Slice index 315, 512x512 px, CT image, Liver
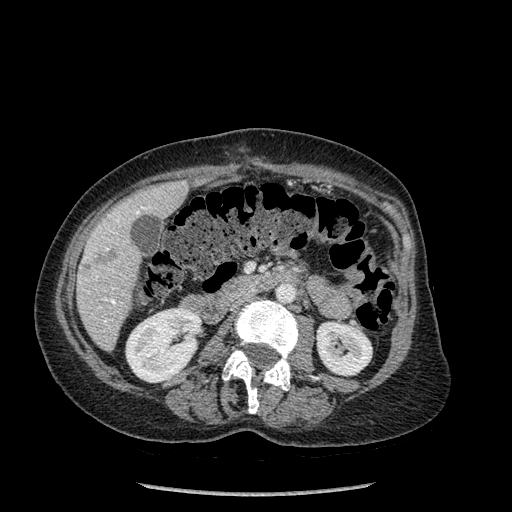

Liver at (77, 181, 188, 351).
Kidney at (126, 308, 200, 382), (317, 322, 371, 375).
Bone at (234, 300, 298, 390), (222, 350, 258, 413).
Focal liver lesion at (83, 250, 115, 272).